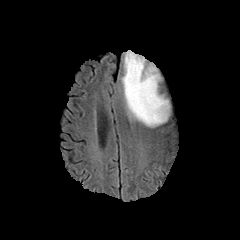
FLAIR MR image.
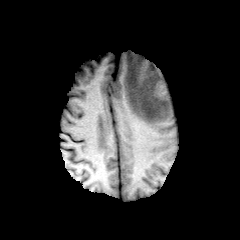
T1-weighted MR image of the same slice.
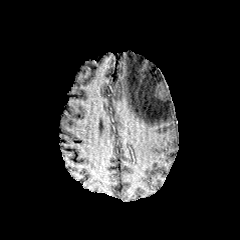
Same slice, post-contrast T1-weighted MRI.
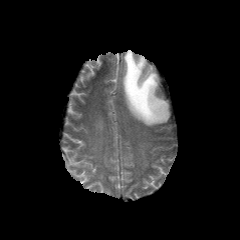
T2-weighted MR image.
240x240, Brain
<segmentation>
  <edema>region(121, 50, 170, 126)</edema>
</segmentation>